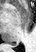 Hippocampus | MRI
posterior hippocampus: l=13, t=43, r=17, b=46